FLAIR magnetic resonance.
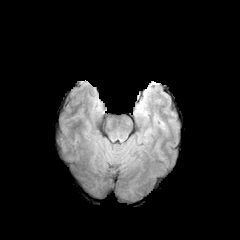
T1-weighted magnetic resonance.
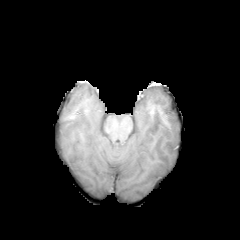
Post-contrast T1-weighted magnetic resonance.
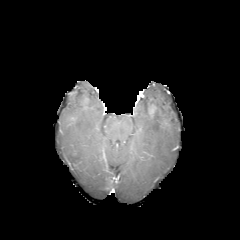
T2-weighted magnetic resonance.
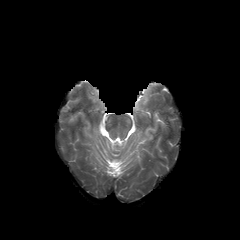
{"edema": ["137 96 157 123", "133 134 149 143"]}